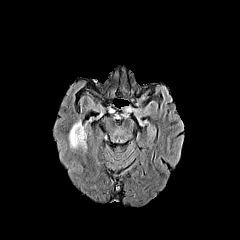
FLAIR MRI.
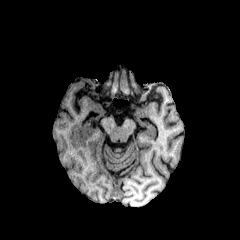
T1-weighted MR image.
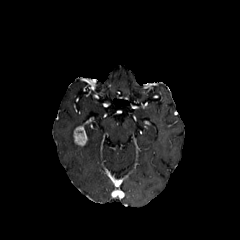
Post-contrast T1-weighted MR.
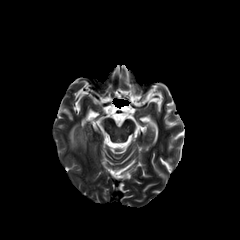
T2-weighted MRI.
Findings:
* enhancing tumor: {"x1": 73, "y1": 126, "x2": 87, "y2": 146}
* edema: {"x1": 68, "y1": 120, "x2": 82, "y2": 151}